Hippocampus | 35x52 | MR

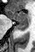 - anterior hippocampus: 7, 7, 28, 20
- posterior hippocampus: 16, 20, 28, 30